240x240 | Head
FLAIR MR.
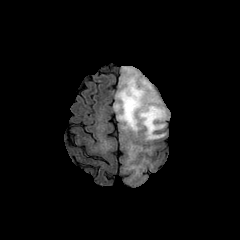
T1-weighted MR image.
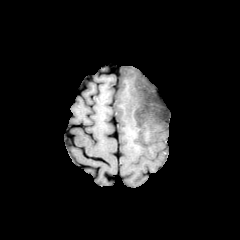
Post-contrast T1-weighted MR image.
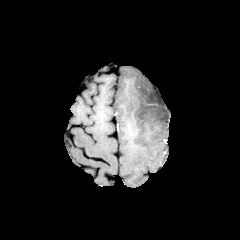
T2-weighted magnetic resonance.
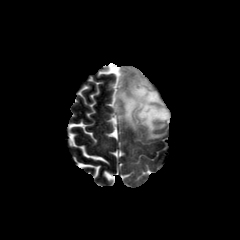
The non-enhancing tumor core is located at (left=128, top=78, right=167, bottom=123). The edema lies within (left=114, top=67, right=169, bottom=141).